CT image; 512x512

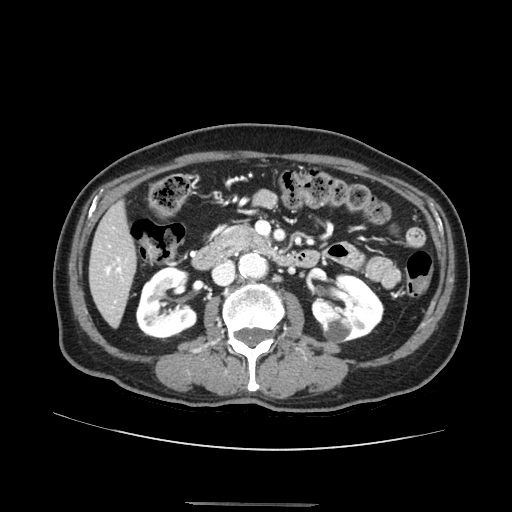

Pancreas — rect(228, 228, 261, 246).